FLAIR MR image.
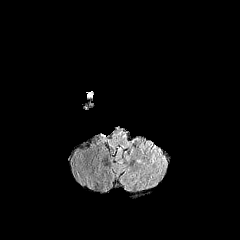
T1-weighted MR.
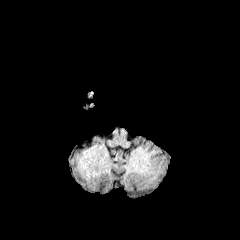
Post-contrast T1-weighted MR.
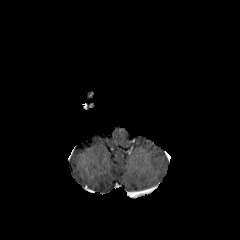
T2-weighted magnetic resonance.
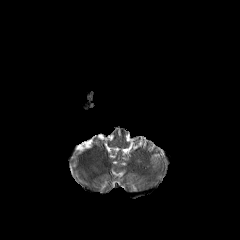
240x240
The non-enhancing tumor core lies within box=[86, 91, 93, 108].